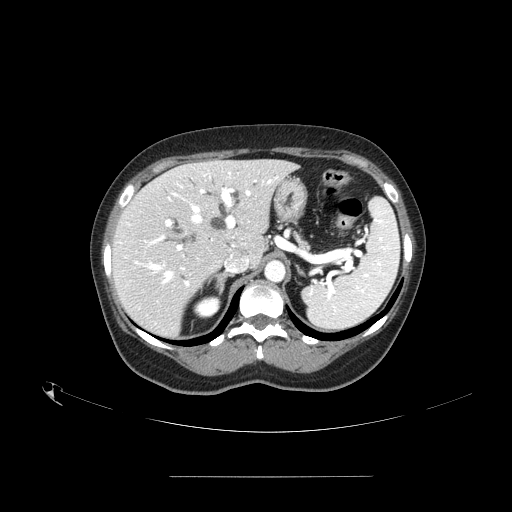
Computed tomography.

pancreas:
  - (x1=294, y1=234, x2=309, y2=249)